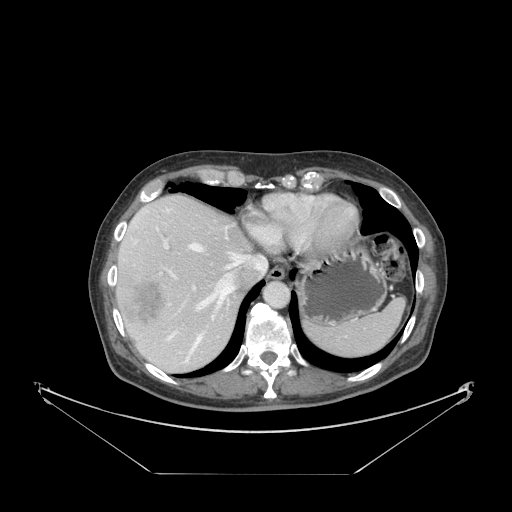

Computed tomography. 512x512. Abdomen.

Spleen at {"x1": 302, "y1": 298, "x2": 404, "y2": 357}.